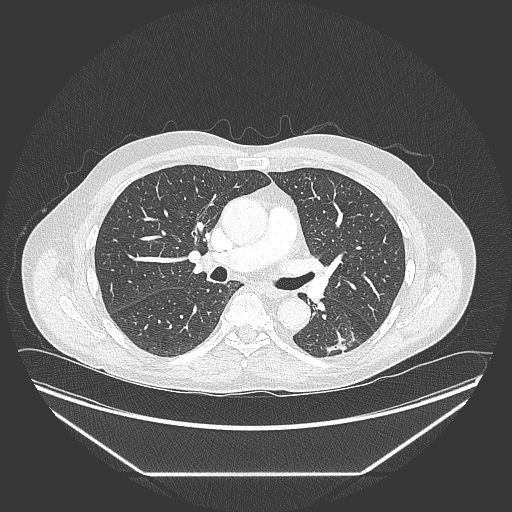

512x512; CT image

Annotated regions:
* lung tumor: (left=323, top=326, right=361, bottom=357)